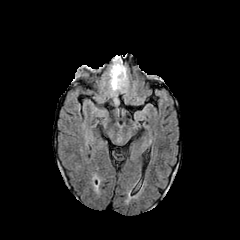
FLAIR MRI.
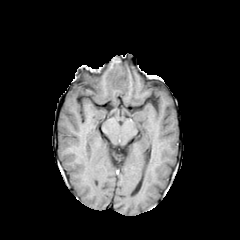
T1-weighted magnetic resonance.
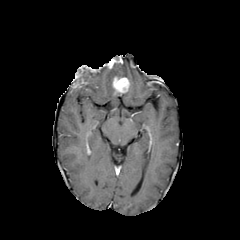
Same slice, post-contrast T1-weighted magnetic resonance.
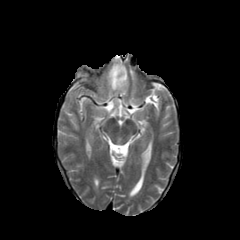
T2-weighted MR image of the same slice.
Head
2 edema regions are bounded by (76, 68, 85, 77), (97, 63, 127, 95). 2 enhancing tumor regions are bounded by (108, 58, 122, 67), (112, 76, 128, 93).